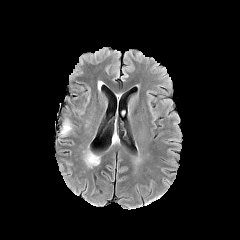
FLAIR MR image.
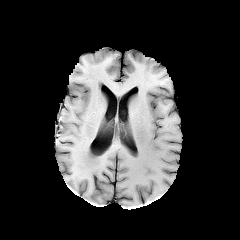
T1-weighted MR of the same slice.
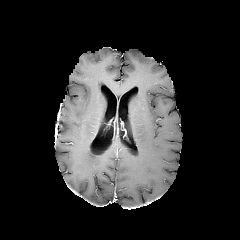
Post-contrast T1-weighted MR.
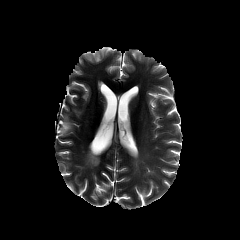
T2-weighted MRI.
240x240
2 edema regions are located at (62,124,69,133), (85,150,99,167).